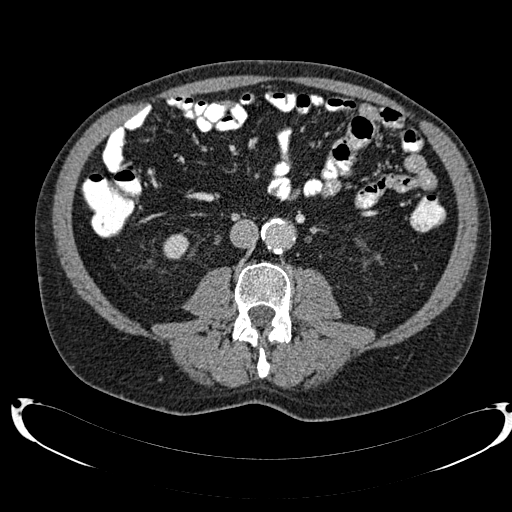 Computed tomography. Abdomen.
Kidney = 165,249,182,258.